512x512 | CT slice

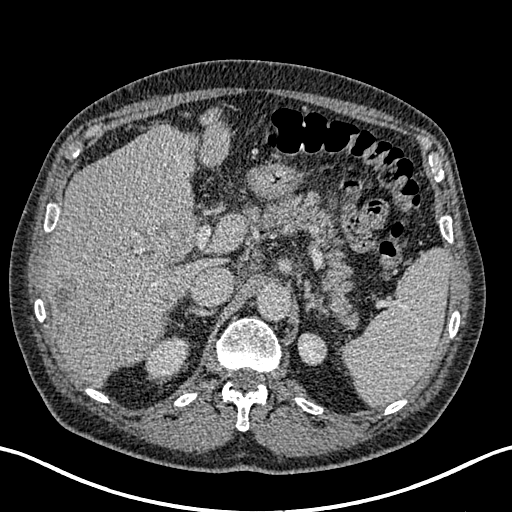
3 liver regions are located at l=208, t=213, r=245, b=253; l=45, t=124, r=227, b=386; l=201, t=111, r=229, b=166. 2 kidney regions are located at l=148, t=339, r=185, b=376; l=299, t=334, r=325, b=363. 3 focal liver lesion regions are located at l=147, t=218, r=192, b=267; l=50, t=276, r=90, b=333; l=130, t=343, r=148, b=358.